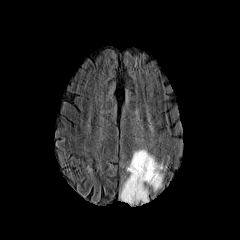
FLAIR magnetic resonance.
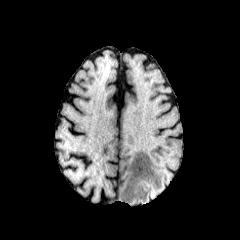
T1-weighted magnetic resonance of the same slice.
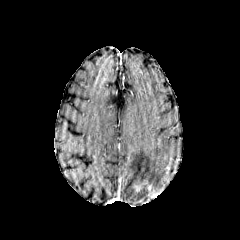
Post-contrast T1-weighted MR image of the same slice.
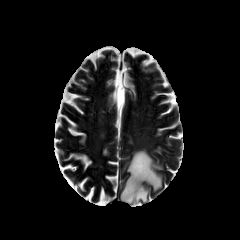
T2-weighted magnetic resonance of the same slice.
240x240 px; Brain
<segmentation>
  <edema>117,149,164,204</edema>
</segmentation>